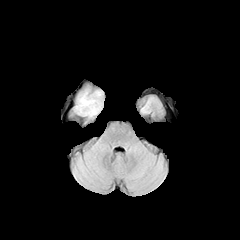
FLAIR magnetic resonance.
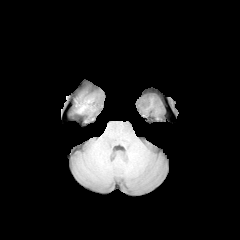
Same slice, T1-weighted magnetic resonance.
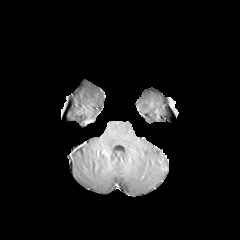
Same slice, post-contrast T1-weighted MR.
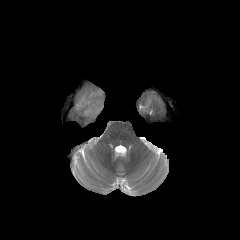
T2-weighted MR image.
Image size 240x240
Edema — <bbox>74, 89, 103, 117</bbox>.